Slice index 50 | Field of view 240 mm wide, 1.00 mm slice spacing | 240x240 px
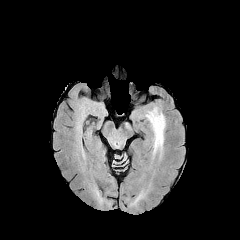
FLAIR magnetic resonance.
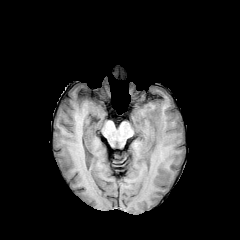
Same slice, T1-weighted MR.
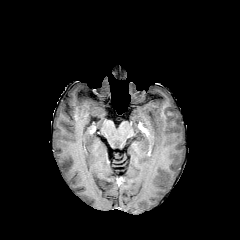
Post-contrast T1-weighted MRI.
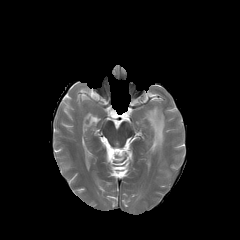
Same slice, T2-weighted MR image.
Edema = bbox(144, 106, 166, 157).